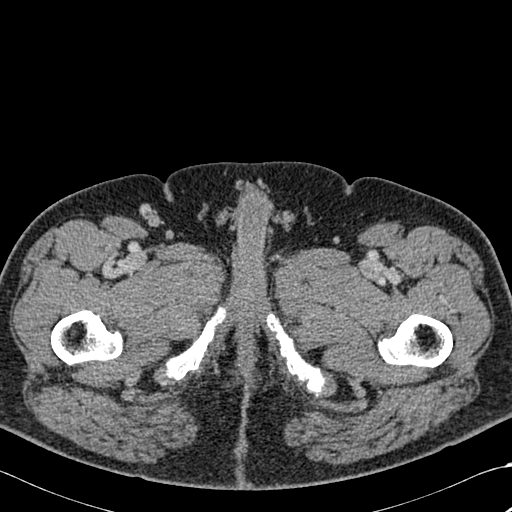 CT scan slice
Segmented structures:
• bone: (51,310,122,364), (378,314,452,367), (268,314,324,394), (166,308,224,379)